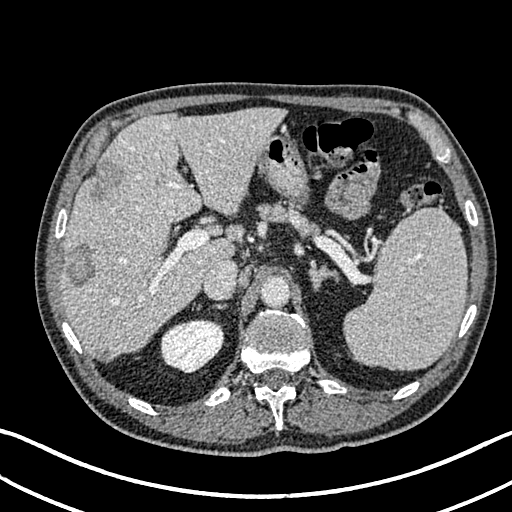
Abdomen. CT image.
<segmentation>
  <kidney><box>162,321,222,371</box></kidney>
  <hepatic_lesion><box>67,243,95,286</box>, <box>86,158,125,201</box>, <box>99,348,109,354</box></hepatic_lesion>
  <liver><box>62,107,285,360</box>, <box>207,226,222,235</box></liver>
</segmentation>